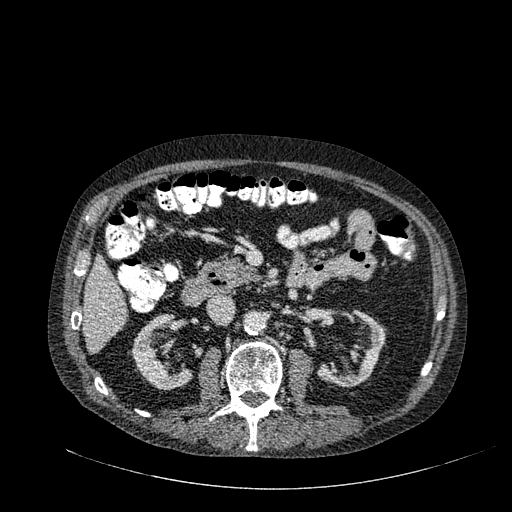

Abdomen | CT
2 kidney regions are located at box=[131, 314, 192, 390]; box=[317, 310, 385, 386]. The liver is located at box=[84, 255, 127, 352].